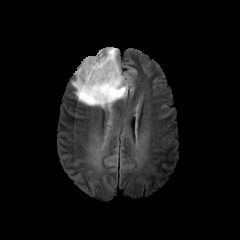
FLAIR MR.
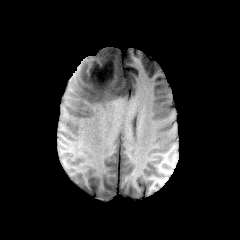
T1-weighted magnetic resonance.
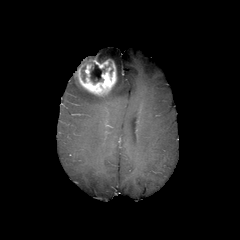
Post-contrast T1-weighted MR image of the same slice.
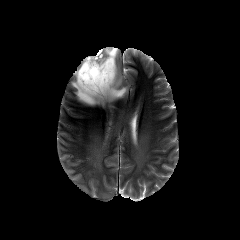
T2-weighted MR image.
Head
edema:
  - box(71, 47, 130, 109)
enhancing_tumor:
  - box(75, 61, 116, 96)
  - box(92, 59, 109, 68)
non-enhancing_tumor_core:
  - box(81, 65, 85, 81)
  - box(77, 57, 117, 82)